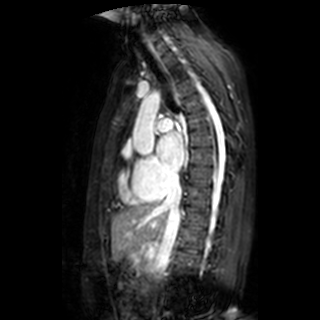 MRI slice; Cardiac
Segmented structures:
* left atrium: box=[157, 132, 184, 171]